512x512 px; Slice 307 of 333; CT

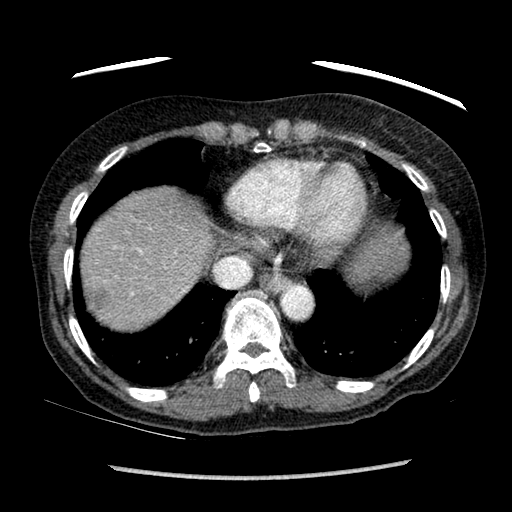

2 liver regions are located at box(348, 235, 409, 280); box(82, 189, 211, 328). The liver lesion is located at box(85, 287, 109, 313).